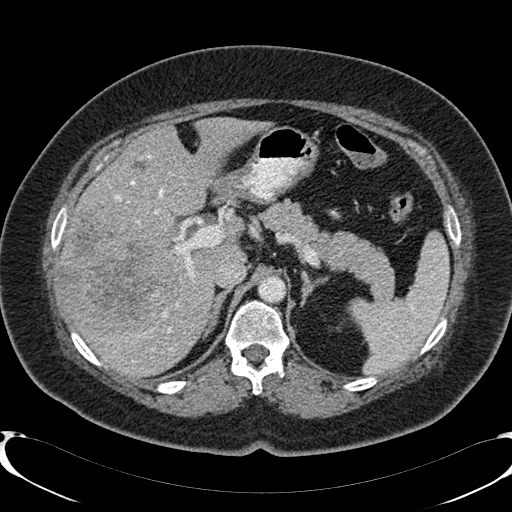 CT slice
Segmented structures:
* liver: region(58, 119, 270, 376)
* hepatic lesion: region(57, 214, 177, 331); region(133, 161, 148, 171)